Lower abdomen | Computed tomography | Image size 512x512
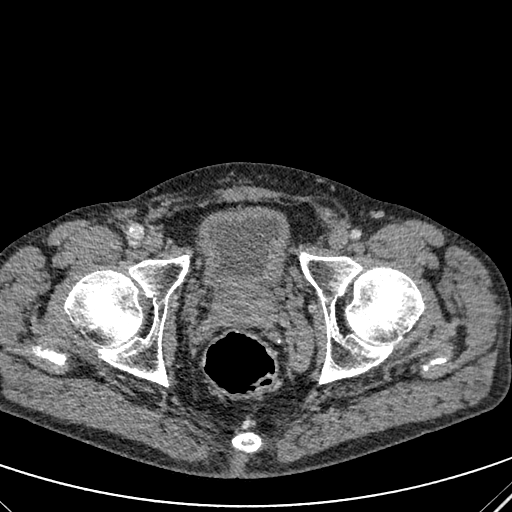
• urinary bladder: 210,214,279,283